CT image
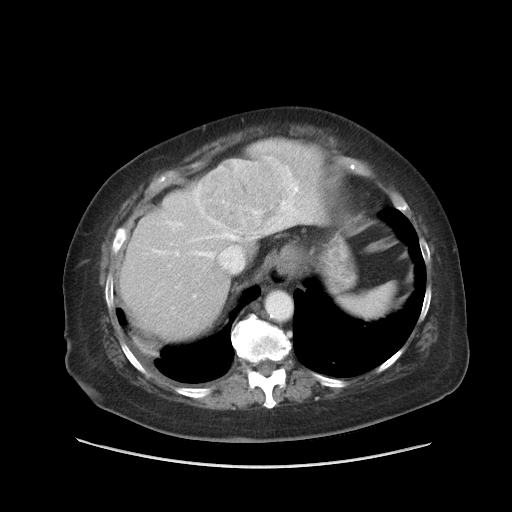

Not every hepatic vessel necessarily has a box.
{"hepatic_vessel": ["(194,252,213,257)", "(171,225,184,231)", "(219,254,221,260)", "(228,247,238,248)"], "liver_tumor": ["(195,153,299,237)"]}